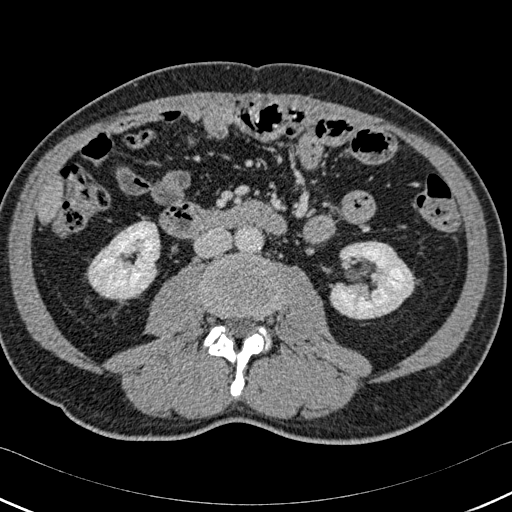 CT; Abdomen

Segmented structures:
- liver: <box>39,192,61,222</box>
- bone: <box>202,261,278,315</box>, <box>259,327,270,349</box>, <box>204,326,263,396</box>
- kidney: <box>89,221,159,298</box>, <box>331,242,413,318</box>